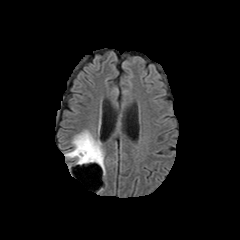
FLAIR MR image.
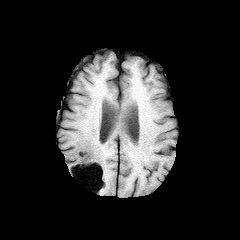
T1-weighted MRI.
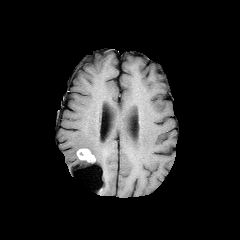
Post-contrast T1-weighted MR.
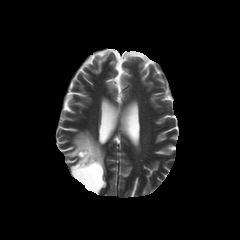
T2-weighted MRI of the same slice.
240x240.
non-enhancing_tumor_core:
  - x1=75 y1=151 x2=102 y2=177
edema:
  - x1=66 y1=130 x2=105 y2=176
enhancing_tumor:
  - x1=76 y1=148 x2=95 y2=161